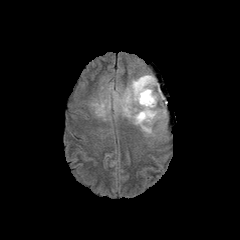
FLAIR MRI.
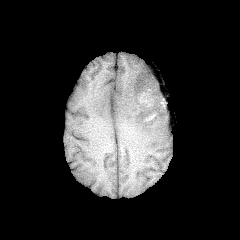
T1-weighted MR.
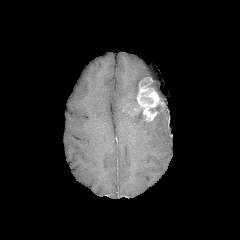
Post-contrast T1-weighted MRI.
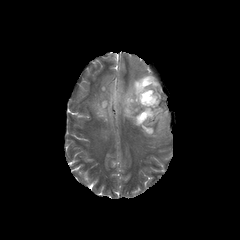
T2-weighted MR image.
Image size 240x240
Enhancing tumor — box=[136, 76, 161, 121].
Non-enhancing tumor core — box=[134, 109, 153, 124]; box=[127, 102, 139, 112]; box=[150, 104, 167, 121].
Edema — box=[91, 74, 167, 137].